Liver | Slice 56/171 | Field of view 346x346 mm | CT image
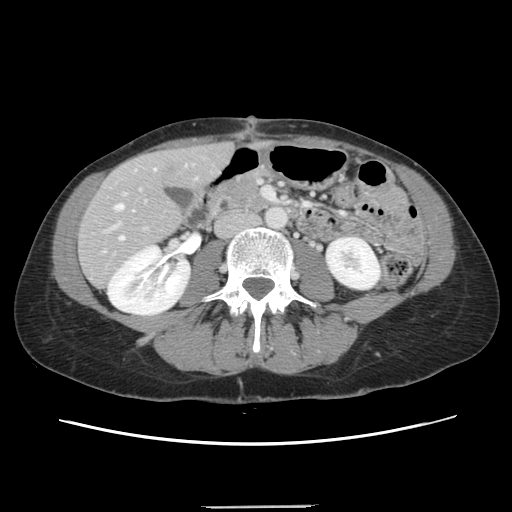
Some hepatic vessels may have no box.
Annotated regions:
- hepatic vessel: (102, 250, 104, 251), (195, 177, 196, 179), (122, 193, 125, 194), (139, 188, 140, 190), (104, 227, 113, 231), (119, 236, 122, 239), (114, 222, 119, 226), (143, 228, 147, 228), (185, 164, 186, 166), (114, 203, 122, 209)